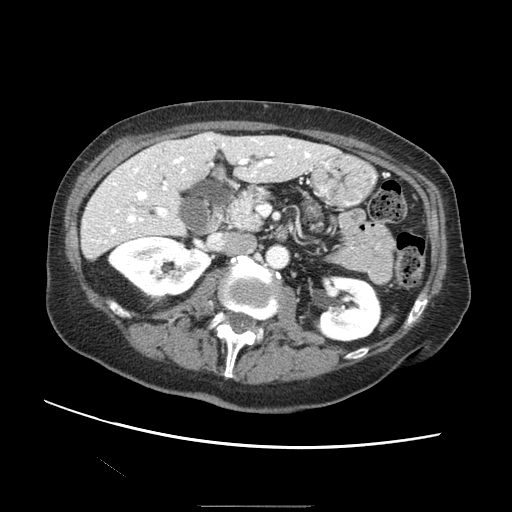

CT. Image size 512x512.
Annotated regions:
• pancreas: <box>302,194,323,236</box>, <box>226,186,273,230</box>
• pancreatic tumor: <box>232,196,254,226</box>